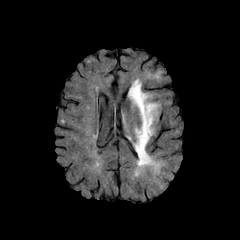
FLAIR MR image.
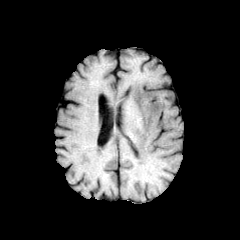
T1-weighted MR.
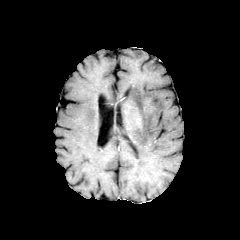
Post-contrast T1-weighted MR image.
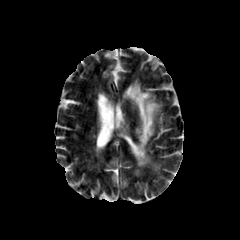
T2-weighted MRI of the same slice.
Edema: bounding box {"x1": 128, "y1": 79, "x2": 160, "y2": 167}.